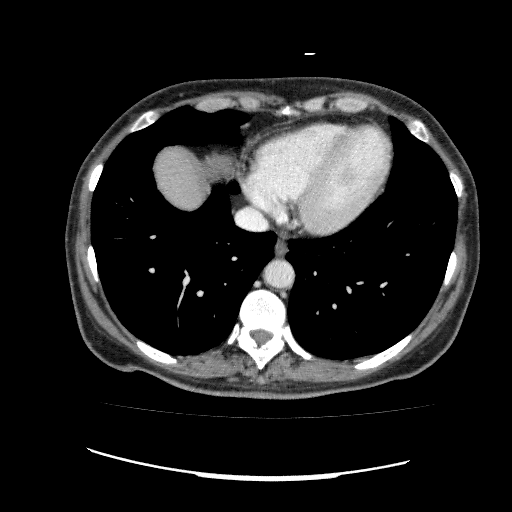

CT slice
Liver at (154,147,209,211).